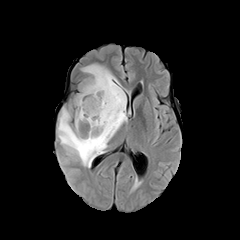
FLAIR MR image.
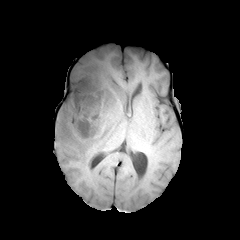
T1-weighted MRI of the same slice.
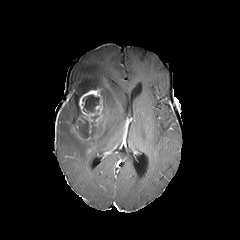
Post-contrast T1-weighted MR of the same slice.
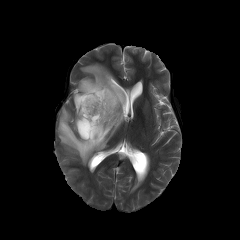
T2-weighted MR.
240x240 px, Head
<segmentation>
  <enhancing_tumor><box>78,89,102,123</box></enhancing_tumor>
  <non-enhancing_tumor_core><box>84,95,99,112</box>, <box>74,84,109,139</box></non-enhancing_tumor_core>
  <edema><box>56,64,130,167</box></edema>
</segmentation>